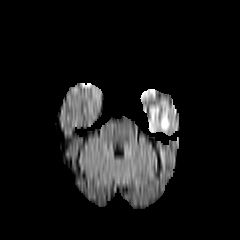
FLAIR MRI.
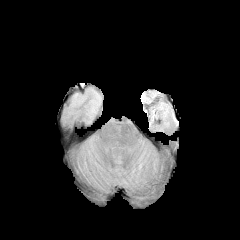
T1-weighted MR image of the same slice.
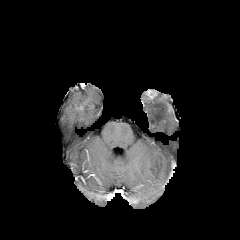
Post-contrast T1-weighted MR image.
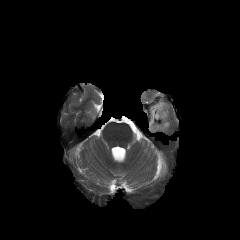
T2-weighted MR image of the same slice.
Image size 240x240. Brain.
The edema is at [x1=149, y1=102, x2=169, y2=131].